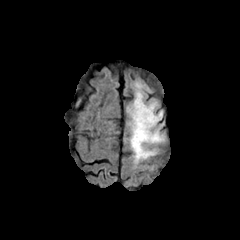
FLAIR MR.
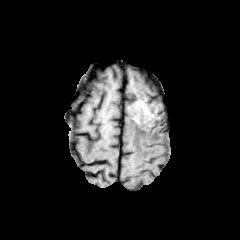
T1-weighted MR image.
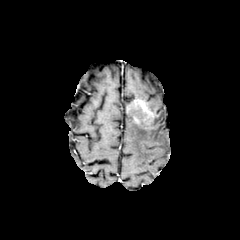
Post-contrast T1-weighted MRI.
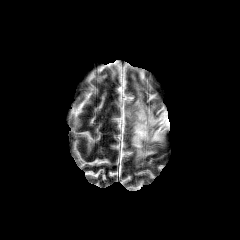
T2-weighted magnetic resonance.
2 non-enhancing tumor core regions are bounded by (x1=145, y1=114, x2=158, y2=129), (x1=132, y1=99, x2=147, y2=126). The enhancing tumor is located at (x1=134, y1=99, x2=152, y2=117). The edema is bounded by (x1=126, y1=82, x2=165, y2=163).